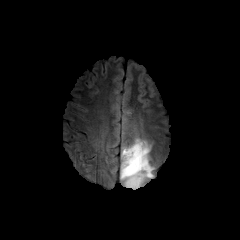
FLAIR MR image.
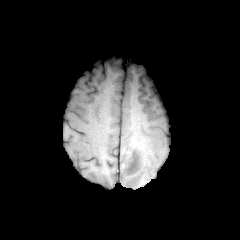
Same slice, T1-weighted MR.
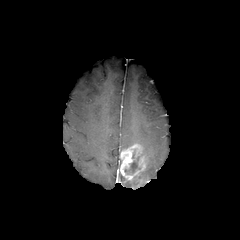
Post-contrast T1-weighted MR image.
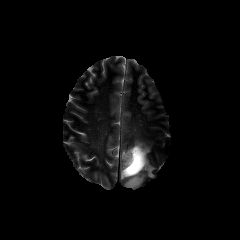
Same slice, T2-weighted MRI.
non-enhancing tumor core: (x1=124, y1=155, x2=141, y2=174) | edema: (x1=121, y1=137, x2=156, y2=189), (x1=119, y1=172, x2=131, y2=187) | enhancing tumor: (x1=120, y1=144, x2=146, y2=188)